FLAIR magnetic resonance.
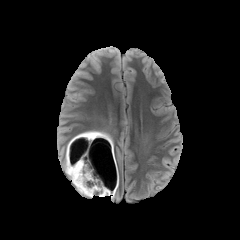
T1-weighted MRI.
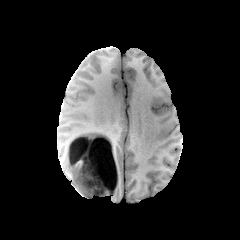
Post-contrast T1-weighted MR image.
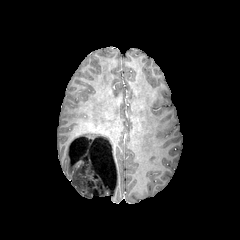
T2-weighted MR.
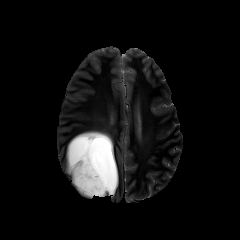
Edema = 64,138,91,197; 110,175,117,195; 79,130,97,137; 98,140,115,171.
Non-enhancing tumor core = 68,132,113,195.